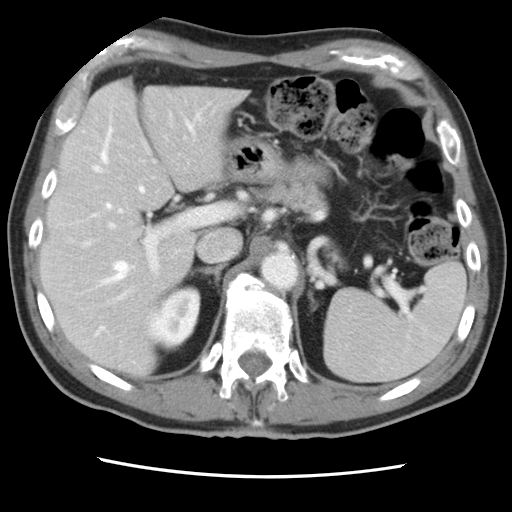
CT
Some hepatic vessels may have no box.
Hepatic vessel: (119, 209, 121, 211), (106, 204, 110, 208), (140, 186, 143, 191), (92, 214, 94, 215), (151, 266, 153, 268), (196, 115, 200, 120), (97, 326, 105, 333), (118, 294, 124, 298), (94, 166, 100, 171), (100, 261, 133, 284), (101, 127, 112, 161), (154, 261, 157, 266), (187, 122, 193, 129), (109, 223, 114, 227).